512x512, Computed tomography
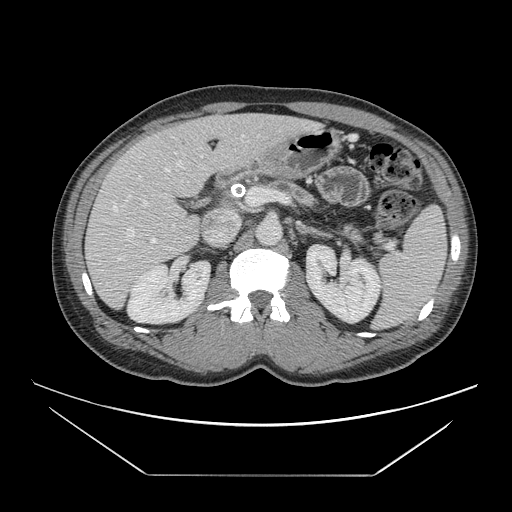
Pancreas: x1=343 y1=225 x2=361 y2=244, x1=269 y1=181 x2=316 y2=206.